Image width 240 mm | Head | Slice index 87
FLAIR MRI.
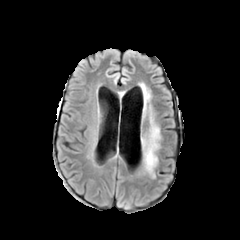
T1-weighted MR image.
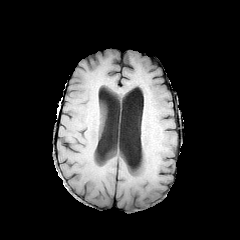
Post-contrast T1-weighted MR.
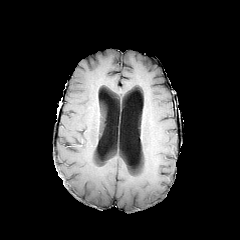
T2-weighted magnetic resonance.
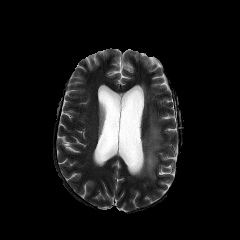
Edema: bounding box <box>141,113,160,177</box>, <box>141,85,151,101</box>.